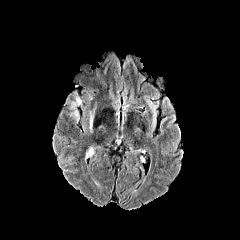
FLAIR MRI.
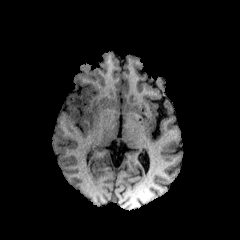
T1-weighted MR image.
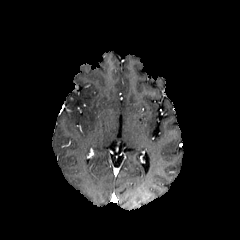
Post-contrast T1-weighted MRI of the same slice.
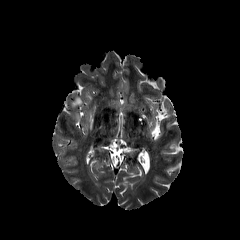
T2-weighted MR of the same slice.
Head
<segmentation>
  <edema>[71,109,79,122], [89,112,93,131]</edema>
</segmentation>